Brain, Slice 85 of 155
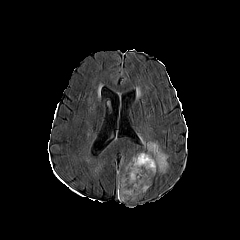
FLAIR magnetic resonance.
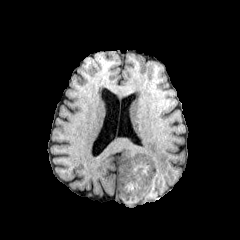
T1-weighted MR image of the same slice.
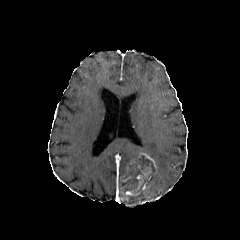
Post-contrast T1-weighted MR image of the same slice.
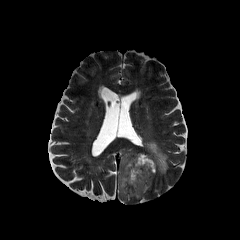
T2-weighted magnetic resonance.
Non-enhancing tumor core: bounding box {"x1": 120, "y1": 155, "x2": 154, "y2": 190}.
Enhancing tumor: bounding box {"x1": 119, "y1": 152, "x2": 157, "y2": 201}.
Edema: bounding box {"x1": 138, "y1": 135, "x2": 168, "y2": 173}.